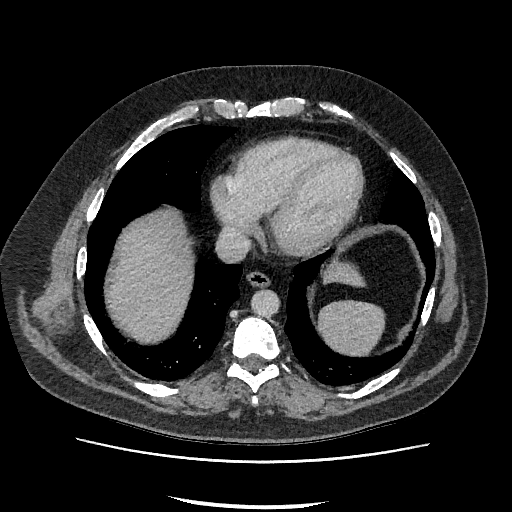

Liver. CT slice.

Liver: bounding box [x1=108, y1=213, x2=191, y2=341], [x1=324, y1=263, x2=364, y2=285].